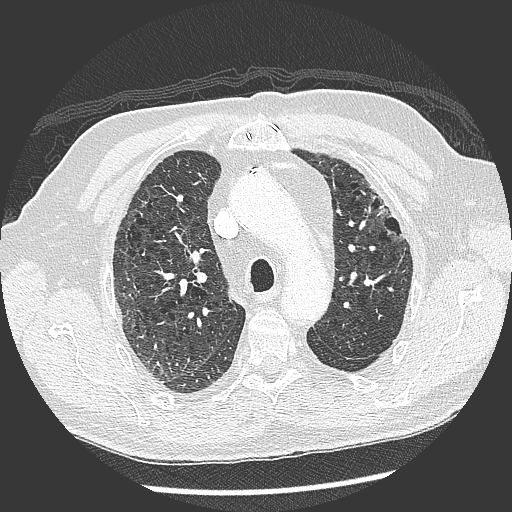
CT image; Image size 512x512; Lung
lung_tumor:
  - (x1=378, y1=203, x2=390, y2=221)